FLAIR MR image.
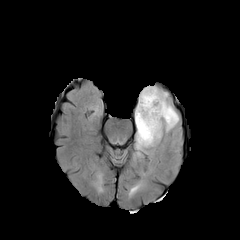
T1-weighted MR image.
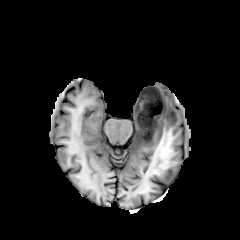
Post-contrast T1-weighted MR.
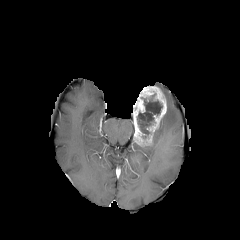
T2-weighted MR.
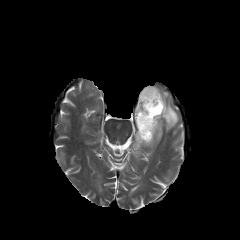
Brain
The enhancing tumor is at (134, 86, 166, 145). The non-enhancing tumor core is at (137, 98, 162, 134). The edema lies within (142, 92, 178, 147).